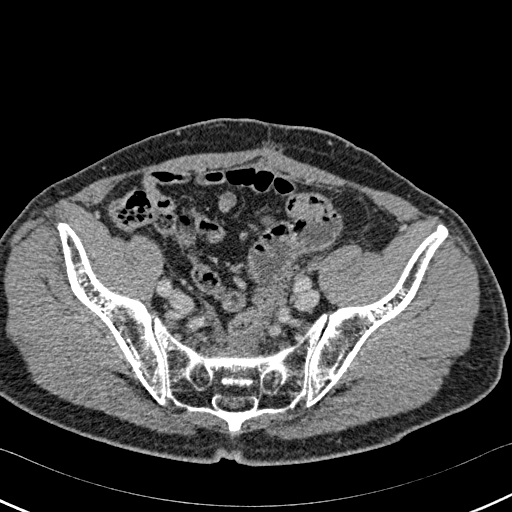
CT image.
Bone — <bbox>58, 223, 447, 431</bbox>.